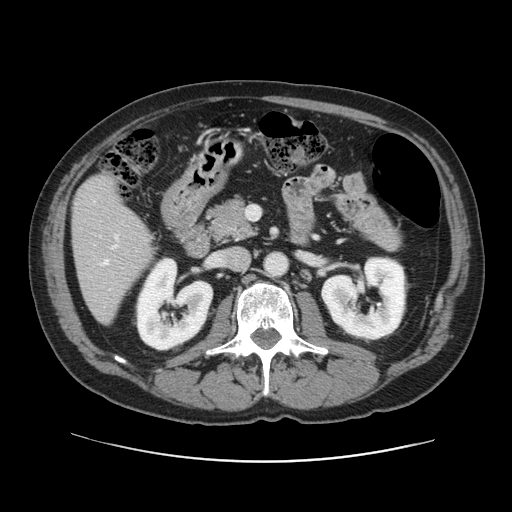

CT image. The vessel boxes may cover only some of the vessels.
Hepatic vessel — rect(112, 245, 116, 248); rect(101, 260, 107, 265); rect(115, 236, 117, 238).